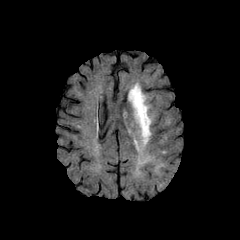
FLAIR MR.
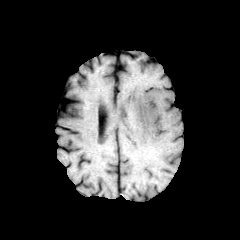
Same slice, T1-weighted MR.
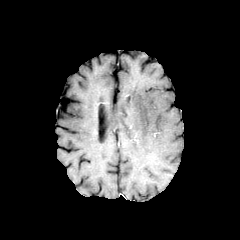
Post-contrast T1-weighted magnetic resonance of the same slice.
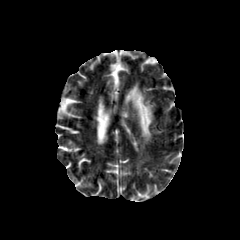
T2-weighted MR.
Image size 240x240
Edema = box=[127, 83, 153, 150].